Slice index 104. 240x240.
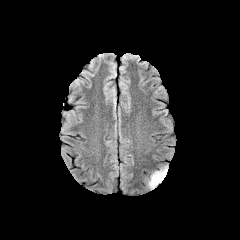
FLAIR magnetic resonance.
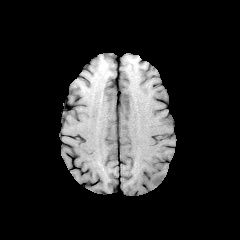
T1-weighted MR image of the same slice.
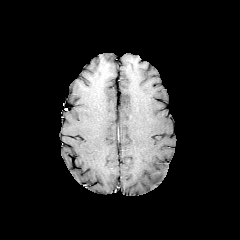
Post-contrast T1-weighted magnetic resonance.
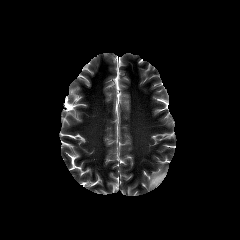
Same slice, T2-weighted MR.
Edema — l=146, t=165, r=168, b=187.